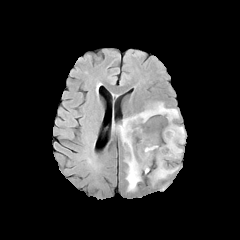
FLAIR MRI.
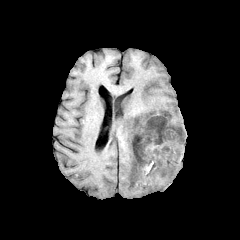
T1-weighted MRI.
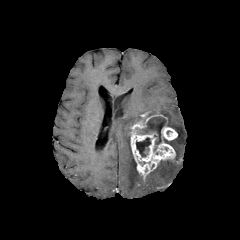
Same slice, post-contrast T1-weighted MRI.
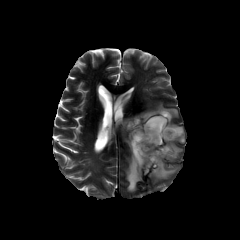
T2-weighted magnetic resonance of the same slice.
Image size 240x240 | Brain
<segmentation>
  <edema>box(153, 160, 178, 180); box(116, 103, 185, 191)</edema>
  <non-enhancing_tumor_core>box(136, 137, 151, 157); box(134, 114, 173, 152)</non-enhancing_tumor_core>
  <enhancing_tumor>box(161, 127, 177, 140); box(130, 120, 174, 174)</enhancing_tumor>
</segmentation>